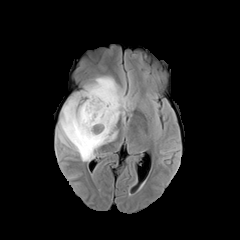
FLAIR MR.
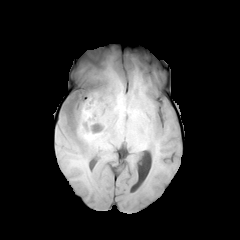
T1-weighted MRI of the same slice.
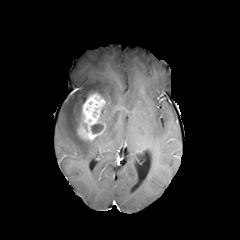
Post-contrast T1-weighted magnetic resonance.
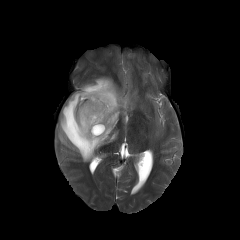
Same slice, T2-weighted MR.
Head | Image size 240x240
The non-enhancing tumor core is located at (left=91, top=123, right=103, bottom=134). The enhancing tumor appears at (left=79, top=94, right=106, bottom=140). The edema is located at (left=55, top=76, right=131, bottom=161).